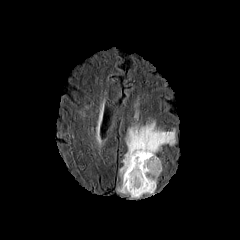
FLAIR MR image.
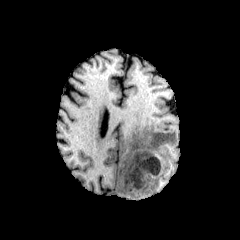
T1-weighted MR image.
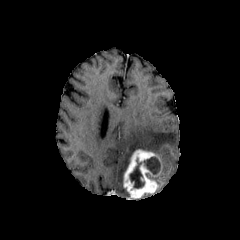
Post-contrast T1-weighted MR image.
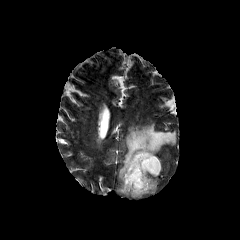
T2-weighted MRI of the same slice.
240x240
The edema appears at (x1=117, y1=120, x2=175, y2=195). The enhancing tumor is at (x1=123, y1=149, x2=157, y2=198). 2 non-enhancing tumor core regions are located at (x1=129, y1=162, x2=145, y2=189), (x1=144, y1=157, x2=161, y2=183).